FLAIR magnetic resonance.
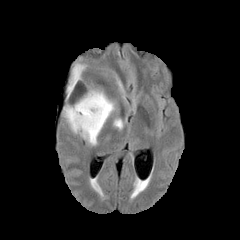
T1-weighted MRI.
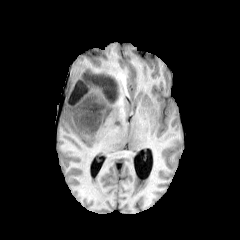
Post-contrast T1-weighted MRI.
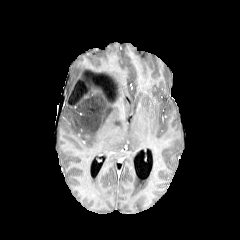
T2-weighted MR image.
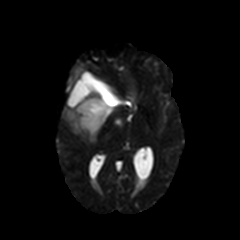
Head
The non-enhancing tumor core is bounded by (76, 74, 119, 130). 2 edema regions are bounded by (113, 117, 123, 128), (63, 63, 119, 145).